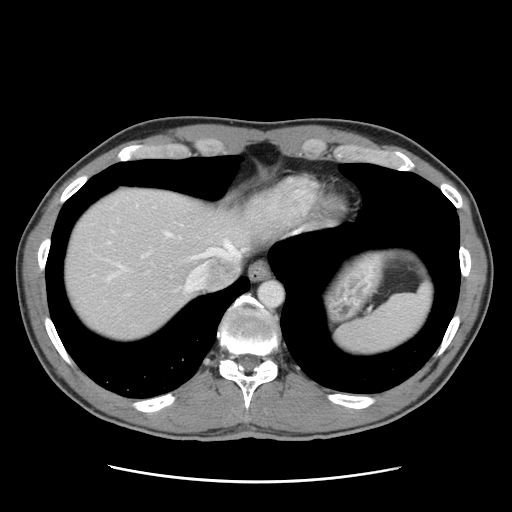

Computed tomography | Abdomen | Image size 512x512
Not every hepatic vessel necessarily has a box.
Hepatic vessel: box(107, 276, 111, 280); box(182, 278, 202, 291); box(141, 255, 143, 257); box(190, 256, 199, 259); box(190, 264, 205, 275); box(107, 241, 110, 242); box(200, 241, 244, 258); box(116, 264, 123, 270); box(145, 253, 148, 255); box(177, 236, 180, 238); box(165, 232, 171, 236).